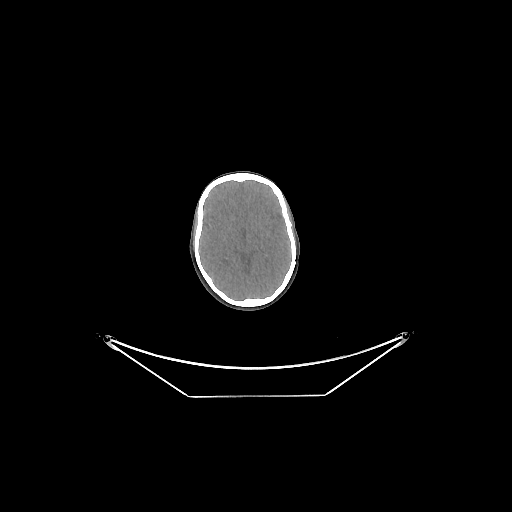 CT. Brain. The brain is located at rect(199, 180, 291, 300).